Abdomen; 512x512; CT scan slice 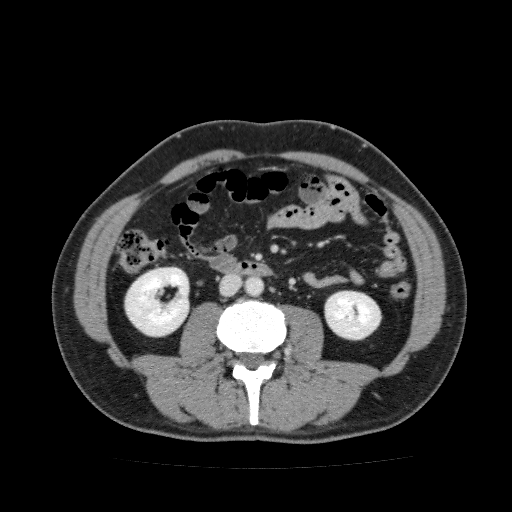 <segmentation>
  <kidney>box=[125, 267, 188, 336]; box=[325, 291, 380, 339]</kidney>
</segmentation>